CT. Liver.

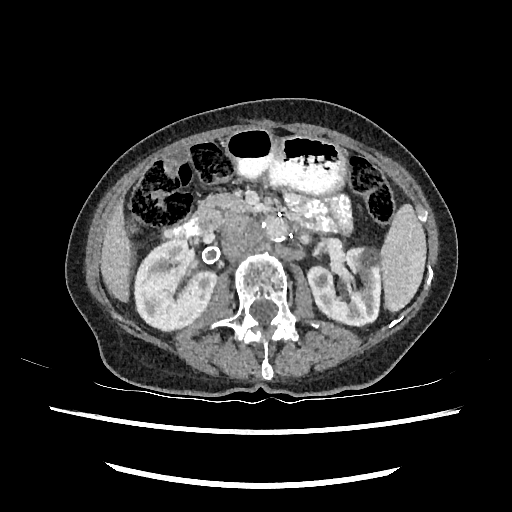
Liver at <bbox>101, 203, 130, 300</bbox>.
Kidney at <bbox>308, 248, 380, 325</bbox>, <bbox>135, 239, 215, 329</bbox>.